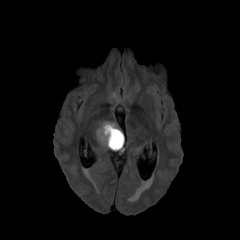
FLAIR magnetic resonance.
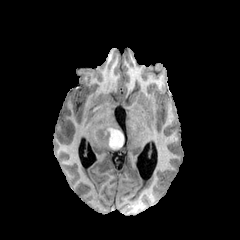
T1-weighted MR of the same slice.
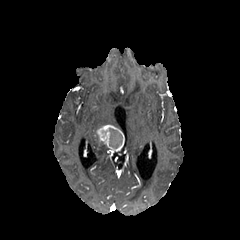
Same slice, post-contrast T1-weighted MR image.
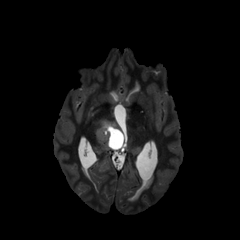
T2-weighted MRI of the same slice.
240x240 px
The enhancing tumor appears at [96, 124, 124, 151]. 2 edema regions are bounded by [99, 120, 120, 129], [93, 134, 105, 148]. The non-enhancing tumor core is located at [104, 127, 123, 148].